Image width 377 mm, CT, Liver

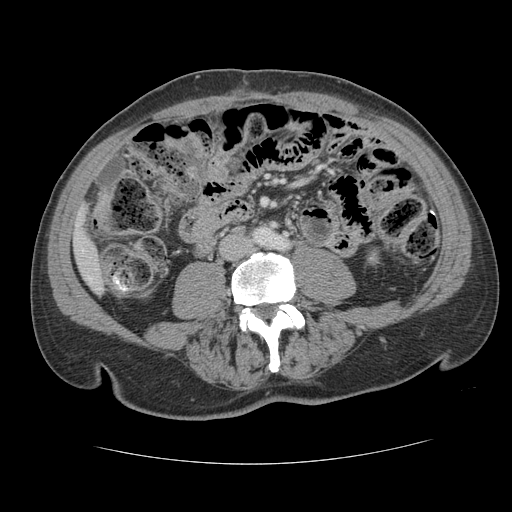
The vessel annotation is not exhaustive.
Hepatic vessel = (88,277,91,279).